FLAIR MR.
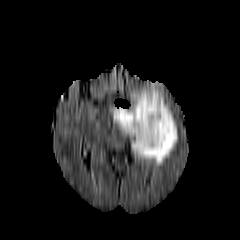
T1-weighted magnetic resonance.
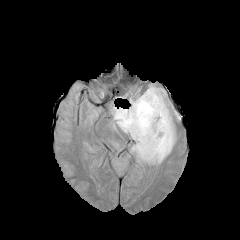
Post-contrast T1-weighted MRI.
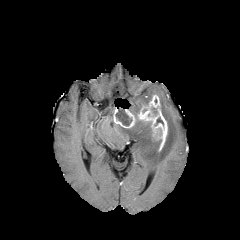
T2-weighted MR image.
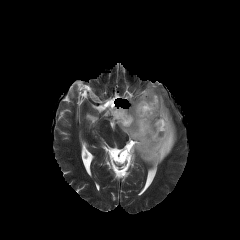
{"edema": ["l=118, t=84, r=177, b=165"], "non-enhancing_tumor_core": ["l=115, t=110, r=132, b=125"], "enhancing_tumor": ["l=113, t=94, r=167, b=150"]}